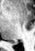

MRI. Segmented structures:
• posterior hippocampus: box(13, 43, 17, 43)